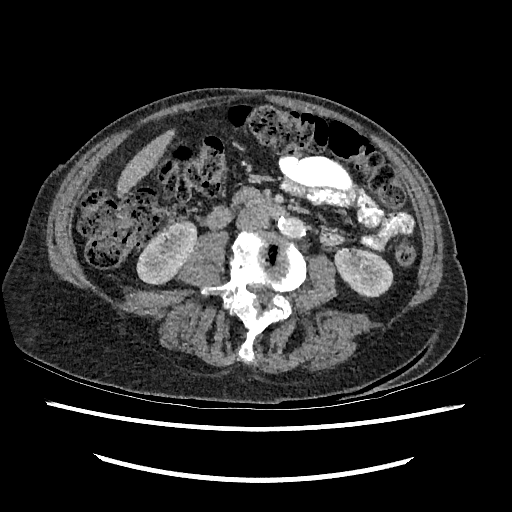
Liver; Image size 512x512; CT
2 kidney regions are located at 335, 250, 392, 296; 137, 223, 195, 283. The liver appears at 118, 129, 174, 194.